512x512 px. Slice 52/92. Field of view 452x452 mm. CT slice.
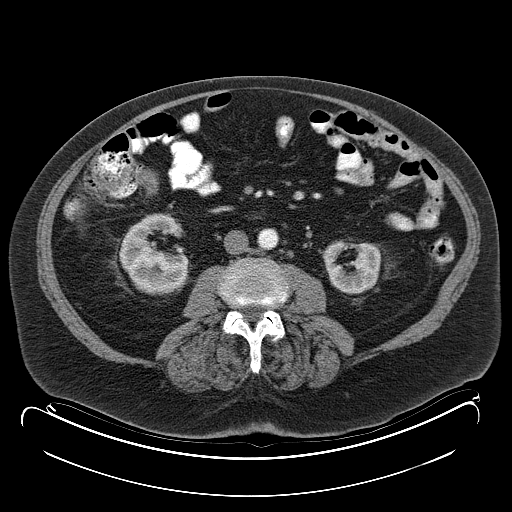 The colon tumor is bounded by (137, 170, 157, 190).